Computed tomography
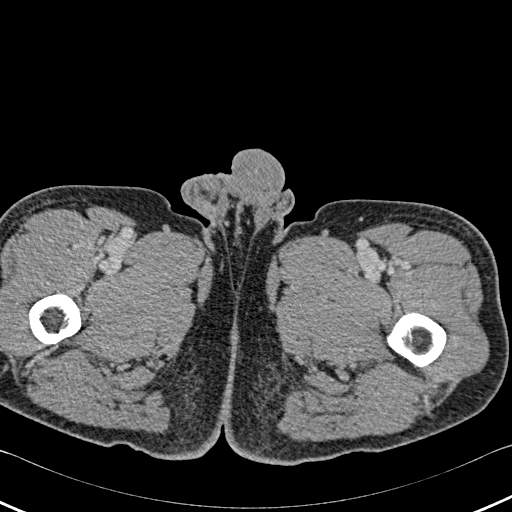
bone: bbox=[29, 295, 81, 343]; bbox=[380, 313, 445, 366]